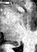
MRI slice. 37x52.
The posterior hippocampus is located at [12,42,19,46].